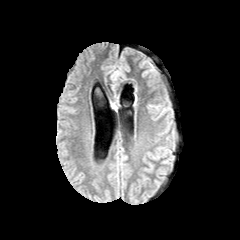
FLAIR MR.
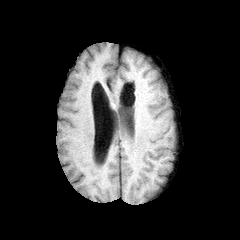
T1-weighted MRI.
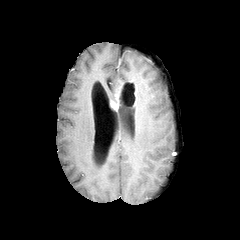
Post-contrast T1-weighted MR of the same slice.
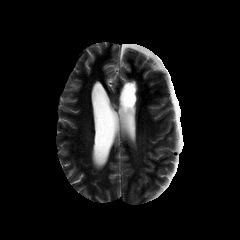
T2-weighted MR image.
Brain
edema:
  - l=111, t=71, r=118, b=81